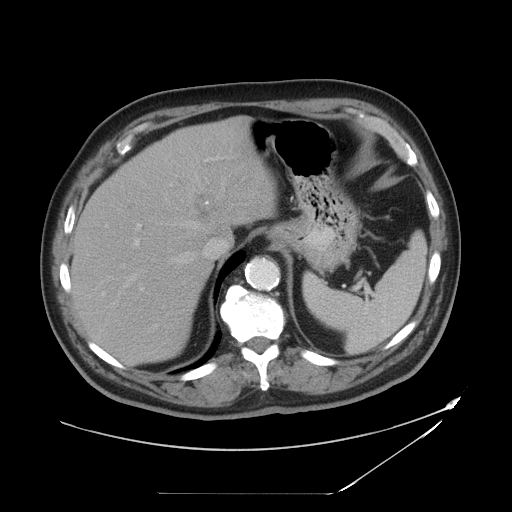

CT image, Abdomen, Image size 512x512

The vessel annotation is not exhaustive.
Segmented structures:
• hepatic vessel (most prominent 15 of 21): left=171, top=251, right=194, bottom=263; left=205, top=155, right=224, bottom=161; left=205, top=178, right=207, bottom=182; left=181, top=220, right=198, bottom=234; left=132, top=238, right=139, bottom=248; left=173, top=223, right=175, bottom=225; left=139, top=283, right=143, bottom=290; left=136, top=223, right=141, bottom=230; left=153, top=324, right=157, bottom=328; left=194, top=172, right=198, bottom=181; left=198, top=183, right=202, bottom=192; left=124, top=274, right=135, bottom=286; left=122, top=264, right=124, bottom=267; left=190, top=211, right=194, bottom=212; left=105, top=224, right=107, bottom=226
• liver tumor: left=195, top=192, right=218, bottom=217